CT slice; Abdomen; Slice 41 of 110 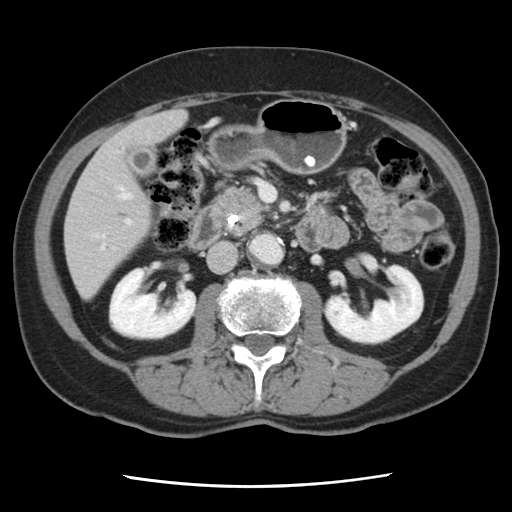
The pancreatic tumor lies within [x1=213, y1=186, x2=265, y2=236].